Slice index 39; Brain
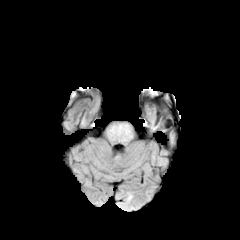
FLAIR MRI.
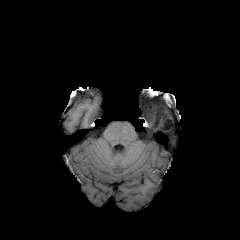
T1-weighted MR image of the same slice.
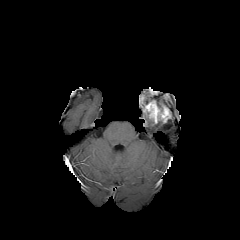
Post-contrast T1-weighted MR.
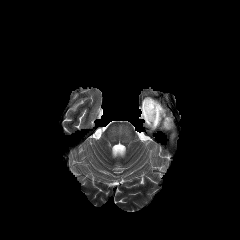
T2-weighted MR.
Enhancing tumor: 145:103:158:121.
Non-enhancing tumor core: 156:107:163:120.